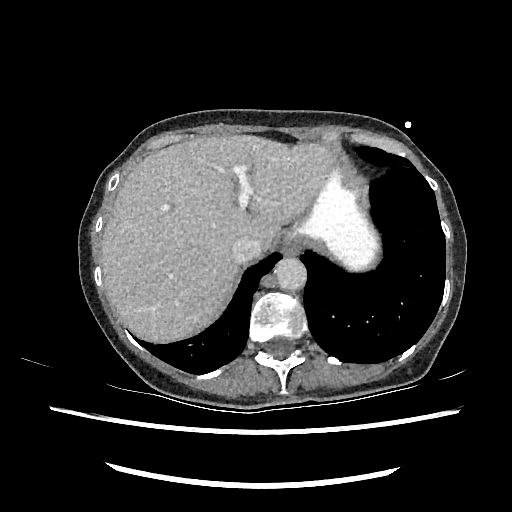

Image size 512x512, Liver, CT slice
liver: (left=102, top=135, right=330, bottom=340)